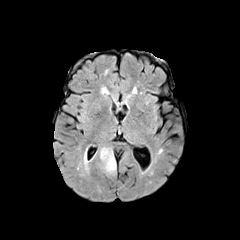
FLAIR MR image.
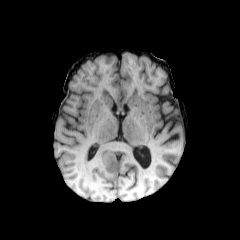
T1-weighted MRI of the same slice.
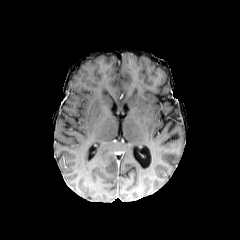
Post-contrast T1-weighted MR of the same slice.
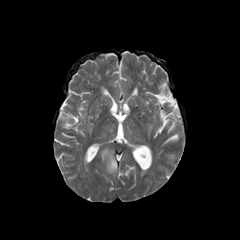
Same slice, T2-weighted MR image.
Head
Edema: bounding box x1=83, y1=148, x2=89, y2=170; x1=100, y1=146, x2=116, y2=173.